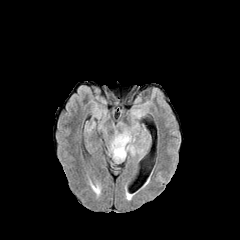
FLAIR MR image.
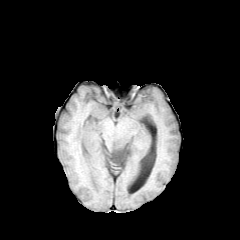
T1-weighted MRI.
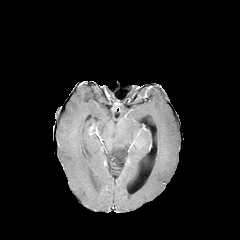
Same slice, post-contrast T1-weighted MR.
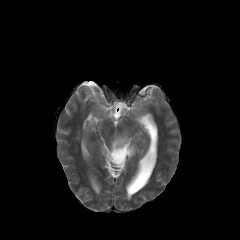
T2-weighted MR image of the same slice.
Image size 240x240
edema: 107 125 146 163